FLAIR magnetic resonance.
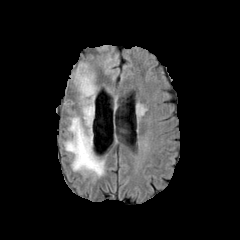
T1-weighted magnetic resonance.
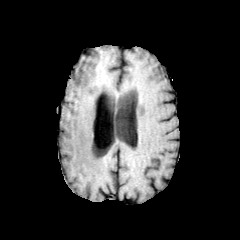
Post-contrast T1-weighted MRI.
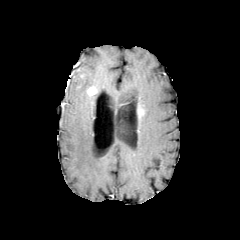
T2-weighted MR image.
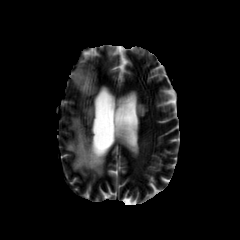
Brain
non-enhancing tumor core: bbox(72, 70, 84, 81) | edema: bbox(64, 64, 104, 177)